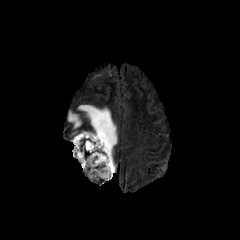
FLAIR MRI.
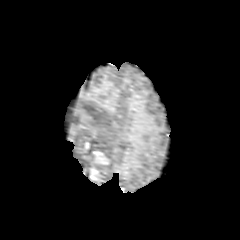
Same slice, T1-weighted magnetic resonance.
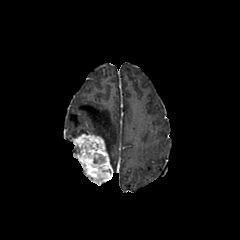
Post-contrast T1-weighted MR image.
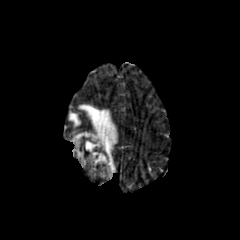
Same slice, T2-weighted MR image.
Brain
enhancing_tumor:
  - 70:131:113:184
edema:
  - 78:105:117:172
  - 69:112:81:128